Field of view 240x240 mm
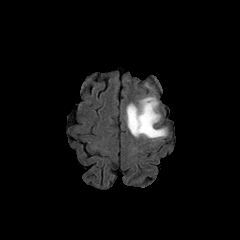
FLAIR MR.
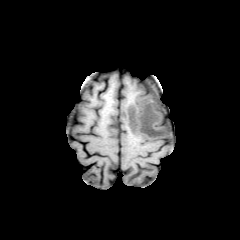
T1-weighted MR.
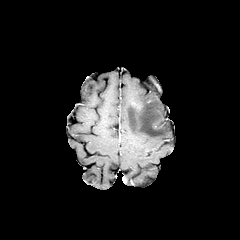
Post-contrast T1-weighted MR.
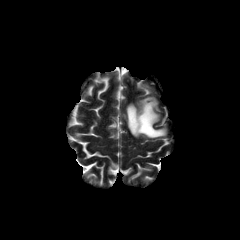
T2-weighted MRI.
Edema = x1=126, y1=96, x2=167, y2=139.